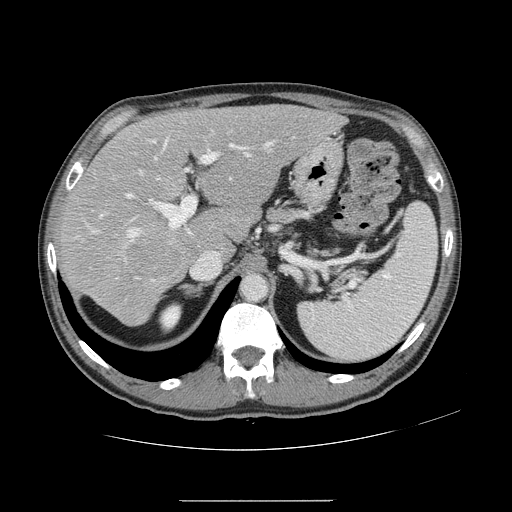

CT slice, Abdomen
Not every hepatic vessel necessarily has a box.
{
  "partial": true,
  "hepatic_vessel": {
    "n_total": 19,
    "boxes": [
      "188, 231, 191, 234",
      "149, 196, 195, 226",
      "264, 143, 272, 150",
      "148, 139, 155, 142",
      "135, 277, 139, 278",
      "139, 171, 142, 174",
      "127, 228, 139, 242",
      "87, 224, 99, 232",
      "151, 279, 153, 281",
      "126, 193, 133, 197",
      "99, 214, 102, 217",
      "164, 136, 168, 147",
      "201, 150, 217, 162",
      "211, 130, 213, 134",
      "230, 144, 249, 156"
    ]
  },
  "liver_tumor": [
    "127, 238, 180, 275"
  ]
}